CT, Slice index 40 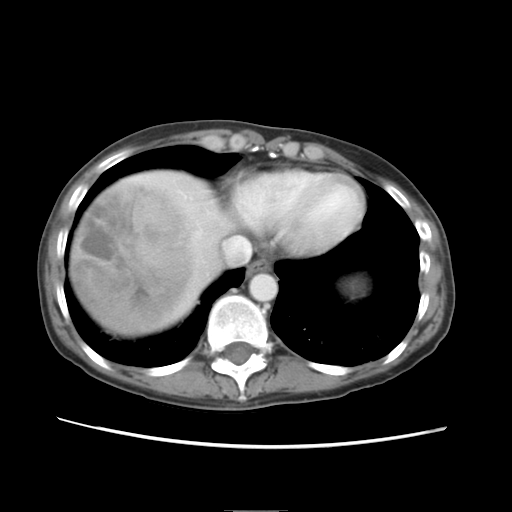

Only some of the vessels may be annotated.
Segmented structures:
* liver tumor: 70, 182, 196, 333